Slice index 11, Hippocampus, MR image 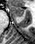

Anterior hippocampus: bounding box l=8, t=6, r=23, b=16.